Abdomen | Computed tomography | Field of view 346 mm wide, 1.50 mm slice spacing 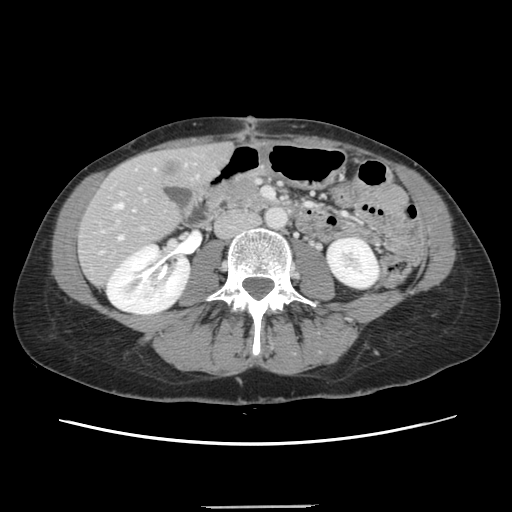 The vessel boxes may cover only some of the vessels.
Liver tumor: l=165, t=163, r=178, b=175.
Hepatic vessel: l=196, t=176, r=197, b=177; l=118, t=236, r=122, b=239; l=100, t=251, r=103, b=252; l=120, t=193, r=123, b=194; l=112, t=203, r=122, b=208; l=141, t=228, r=144, b=228.